Brain, 240x240 px
FLAIR MR.
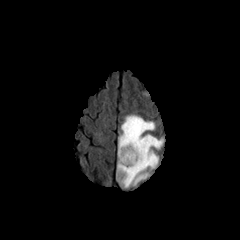
T1-weighted MR image.
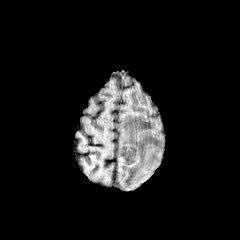
Post-contrast T1-weighted MR.
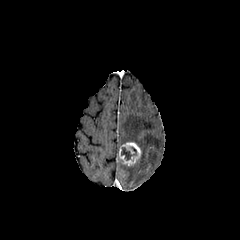
T2-weighted magnetic resonance.
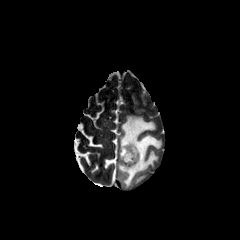
{
  "edema": [
    "bbox=[118, 115, 162, 188]"
  ],
  "non-enhancing_tumor_core": [
    "bbox=[121, 147, 136, 160]"
  ],
  "enhancing_tumor": [
    "bbox=[118, 142, 141, 166]"
  ]
}